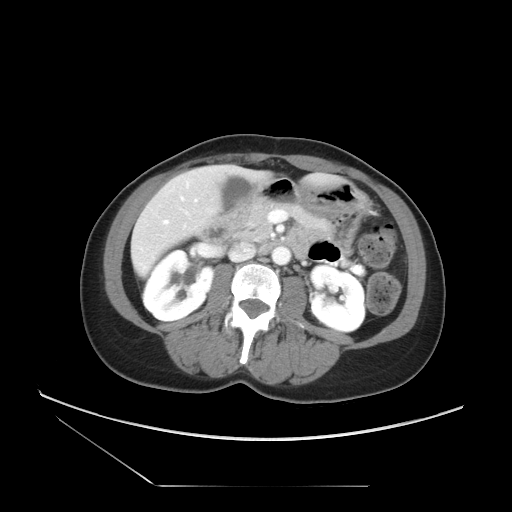

Abdomen | CT scan slice | 512x512 px

The pancreas is at (235, 202, 316, 240). The pancreatic tumor lies within (311, 218, 332, 231).